Image size 240x240; Head
FLAIR MR.
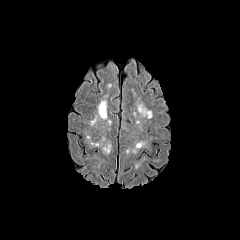
T1-weighted magnetic resonance.
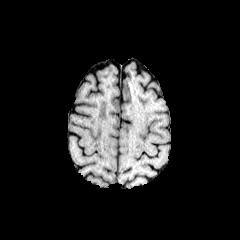
Post-contrast T1-weighted MR.
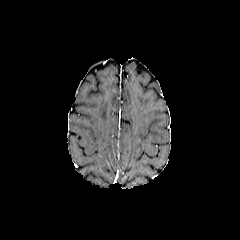
T2-weighted MRI.
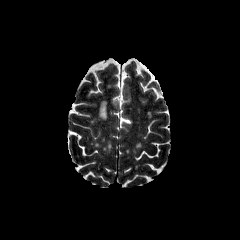
- edema: 99:101:106:118